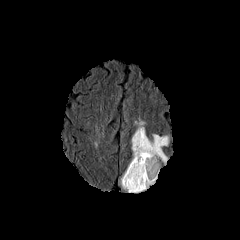
FLAIR MR.
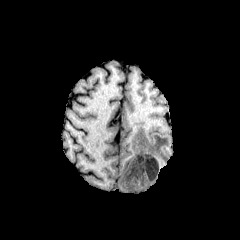
T1-weighted MRI.
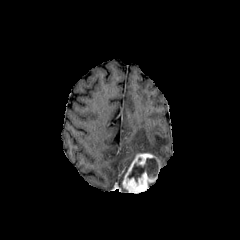
Post-contrast T1-weighted magnetic resonance.
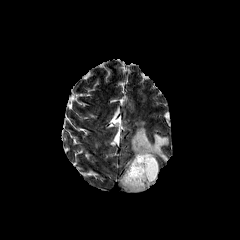
Same slice, T2-weighted magnetic resonance.
non-enhancing tumor core: box(127, 158, 159, 182) | edema: box(130, 119, 169, 165) | enhancing tumor: box(122, 152, 158, 192)